Field of view 422x422 mm, CT, Image size 512x512

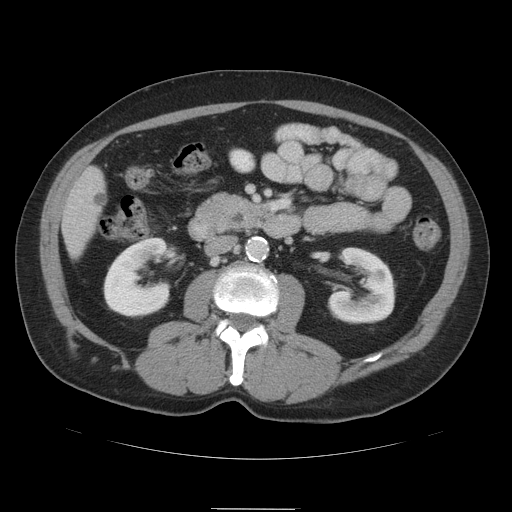 pancreas: x1=197 y1=192 x2=269 y2=235